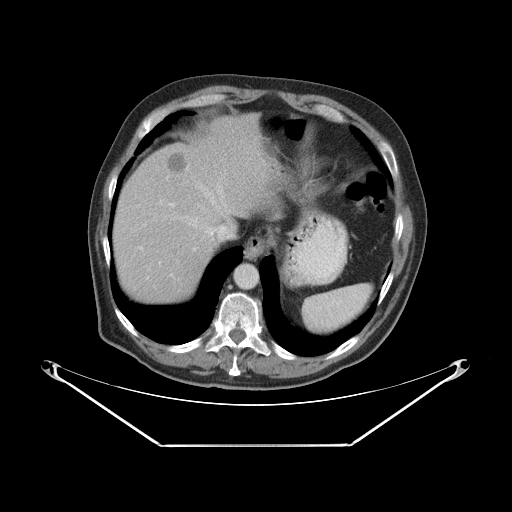 CT; Abdomen
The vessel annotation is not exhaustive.
liver tumor: box(166, 152, 187, 174) | hepatic vessel: box(218, 235, 219, 238); box(212, 226, 220, 232); box(200, 224, 209, 230); box(185, 217, 197, 227); box(157, 200, 175, 207); box(200, 186, 211, 195); box(222, 201, 225, 205); box(218, 184, 222, 200)